Slice 50/155. Head.
FLAIR MR image.
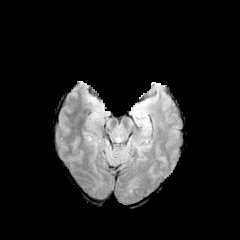
T1-weighted MRI.
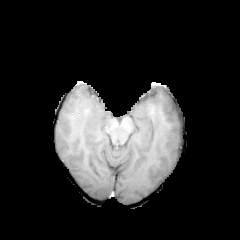
Post-contrast T1-weighted magnetic resonance.
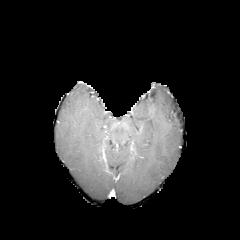
T2-weighted MR.
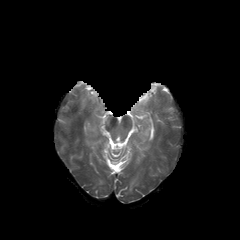
Edema = 86 136 97 148, 135 98 151 139, 85 94 105 128.